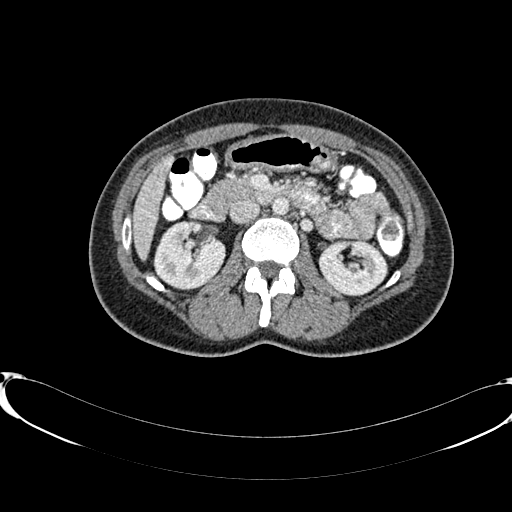
CT image
Annotated regions:
* liver: [x1=132, y1=155, x2=172, y2=259]
* kidney: [x1=320, y1=242, x2=385, y2=294], [x1=155, y1=223, x2=224, y2=287]